Image width 468 mm | CT scan slice | Slice 58 of 121
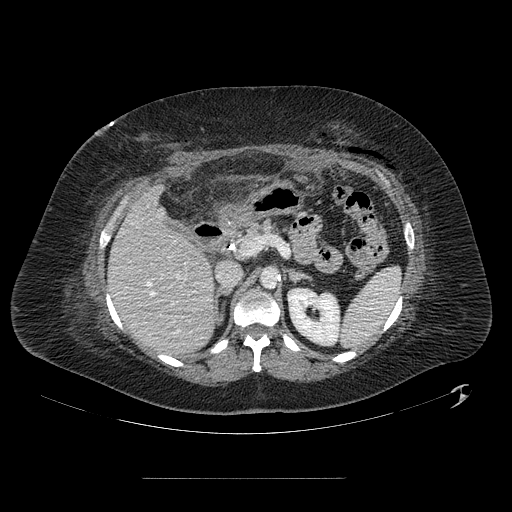 Pancreas — {"x1": 235, "y1": 221, "x2": 278, "y2": 254}.